CT slice. Image size 512x512.
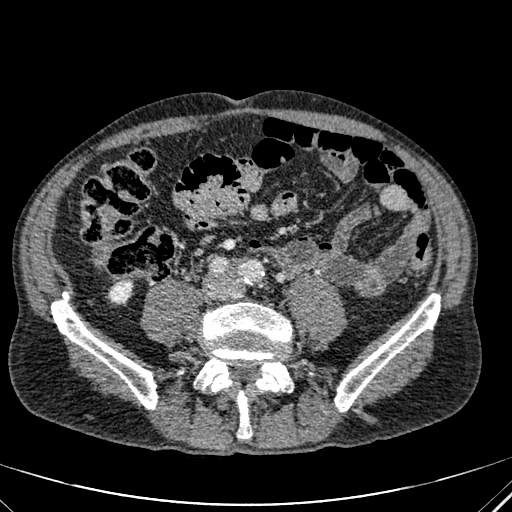
Kidney: 110,282,131,302.